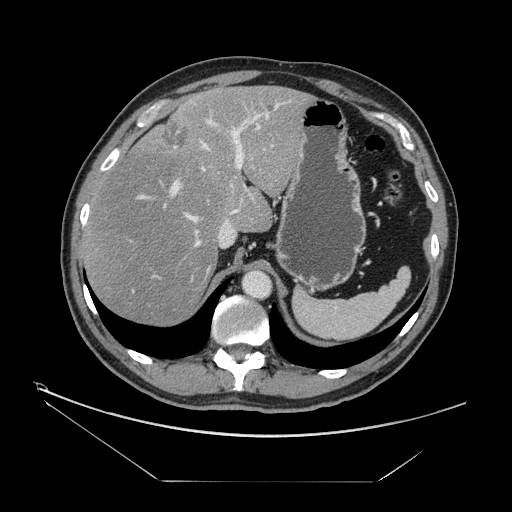

Abdomen. CT slice.
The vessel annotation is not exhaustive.
Hepatic vessel = x1=196, y1=241, x2=199, y2=244; x1=140, y1=196, x2=142, y2=197; x1=275, y1=104, x2=278, y2=107; x1=256, y1=125, x2=259, y2=129; x1=264, y1=111, x2=268, y2=117; x1=206, y1=120, x2=214, y2=124; x1=196, y1=231, x2=197, y2=233; x1=231, y1=114, x2=259, y2=167; x1=202, y1=167, x2=204, y2=170; x1=187, y1=215, x2=196, y2=220; x1=202, y1=142, x2=208, y2=149; x1=171, y1=182, x2=178, y2=194.
Liver tumor = x1=161, y1=123, x2=189, y2=150.